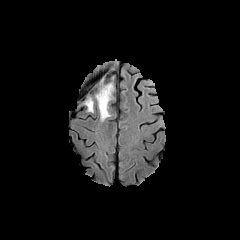
FLAIR MRI.
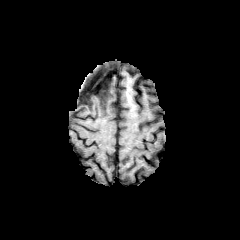
T1-weighted magnetic resonance.
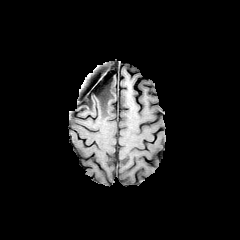
Same slice, post-contrast T1-weighted MR.
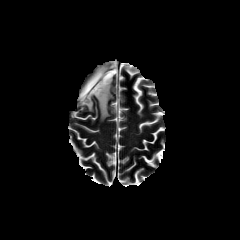
T2-weighted MRI.
Findings:
* non-enhancing tumor core: 89,78,109,96
* edema: 81,81,114,120